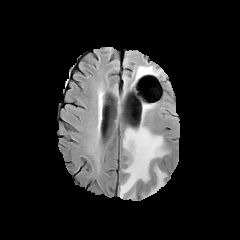
FLAIR magnetic resonance.
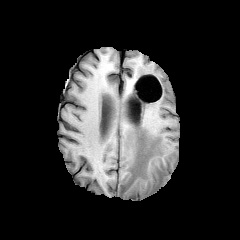
T1-weighted MRI.
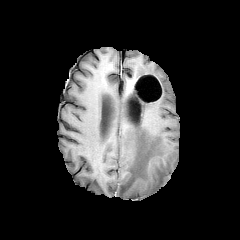
Post-contrast T1-weighted MRI of the same slice.
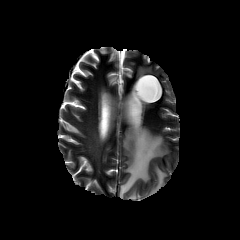
T2-weighted MRI.
Head.
- edema: 150:166:165:193, 136:67:154:77, 120:123:167:198